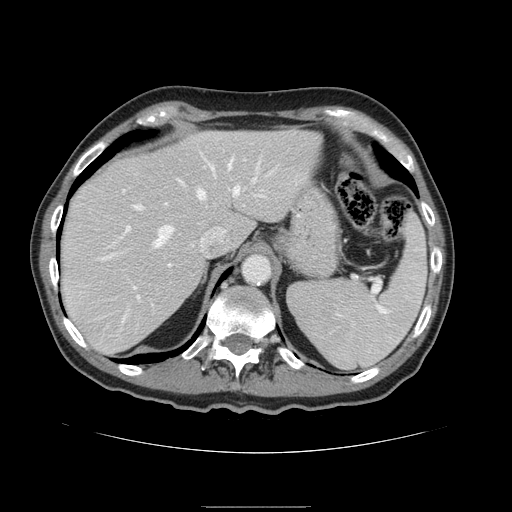
512x512 | CT image | Abdomen

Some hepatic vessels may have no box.
hepatic vessel: <bbox>169, 264, 170, 265</bbox>, <bbox>205, 212, 213, 213</bbox>, <bbox>137, 294, 139, 297</bbox>, <bbox>228, 159, 232, 167</bbox>, <bbox>100, 254, 113, 258</bbox>, <bbox>200, 226, 229, 256</bbox>, <bbox>211, 163, 213, 169</bbox>, <bbox>134, 204, 141, 208</bbox>, <bbox>197, 189, 205, 199</bbox>, <bbox>154, 226, 173, 246</bbox>, <bbox>234, 186, 239, 195</bbox>, <bbox>253, 175, 256, 180</bbox>, <bbox>180, 180, 182, 182</bbox>, <bbox>123, 317, 125, 319</bbox>, <bbox>126, 226, 130, 231</bbox>